Field of view 429 mm wide, 0.70 mm slice spacing, CT, Image size 512x512
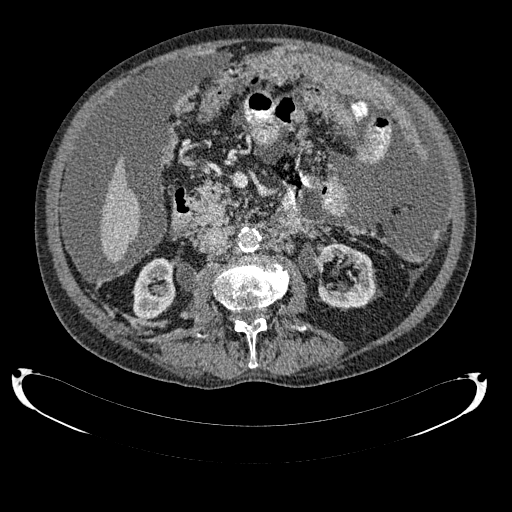
Kidney: bbox(133, 258, 174, 319); bbox(315, 244, 375, 307).
Liver: bbox(101, 157, 139, 262).